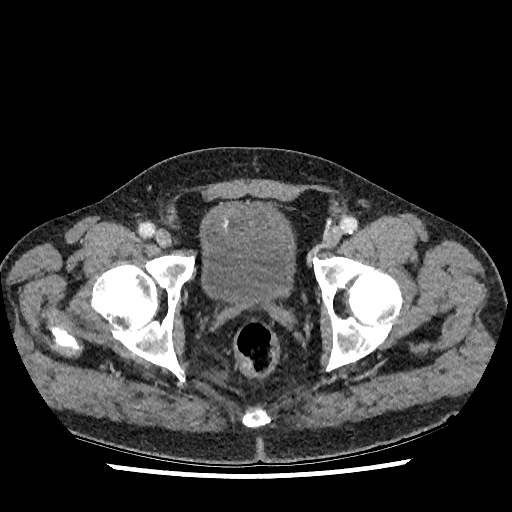
CT | Lower abdomen
Urinary bladder — [200, 199, 295, 309].